FLAIR MRI.
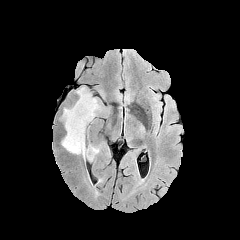
T1-weighted MR image.
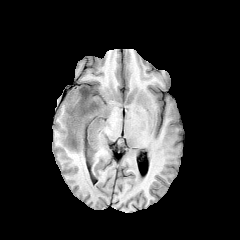
Post-contrast T1-weighted MR.
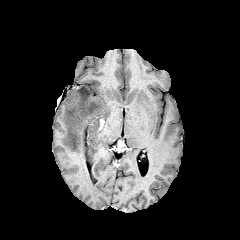
T2-weighted MRI.
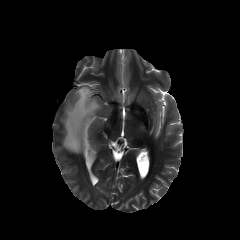
Head
The edema is located at {"x1": 60, "y1": 86, "x2": 104, "y2": 161}. The non-enhancing tumor core is located at {"x1": 78, "y1": 89, "x2": 89, "y2": 115}.